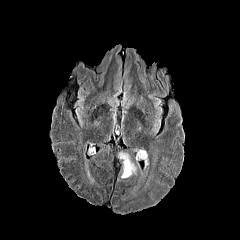
FLAIR MR image.
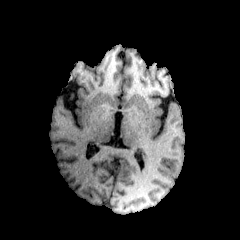
T1-weighted MRI of the same slice.
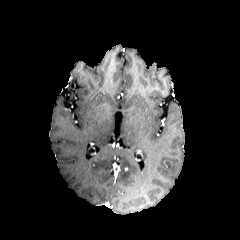
Post-contrast T1-weighted MRI.
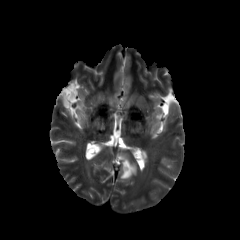
T2-weighted MR.
Head
Edema: bounding box l=118, t=153, r=136, b=179; l=149, t=118, r=159, b=133; l=140, t=148, r=147, b=168.